FLAIR MR image.
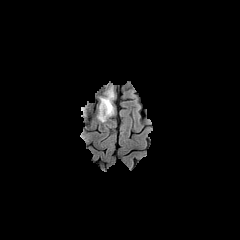
T1-weighted MR image.
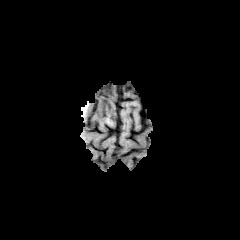
Post-contrast T1-weighted MRI.
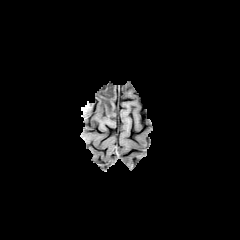
T2-weighted MR image.
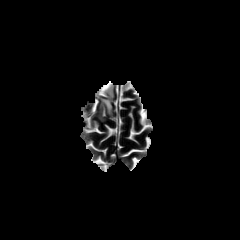
Brain | 240x240 px
edema: [102,86,113,96], [94,96,115,125] | non-enhancing tumor core: [99,92,113,101]